240x240
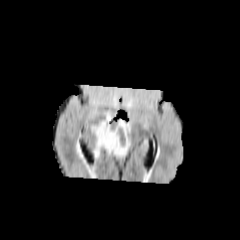
FLAIR MR image.
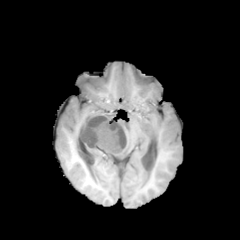
T1-weighted MR of the same slice.
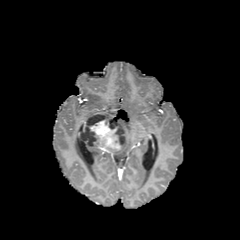
Same slice, post-contrast T1-weighted MRI.
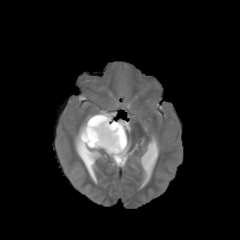
T2-weighted magnetic resonance.
non-enhancing_tumor_core:
  - rect(80, 112, 129, 153)
enhancing_tumor:
  - rect(88, 120, 121, 150)
edema:
  - rect(109, 148, 128, 156)